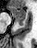 Medial temporal lobe; MR

The posterior hippocampus is located at l=15, t=20, r=23, b=25. The anterior hippocampus appears at l=9, t=6, r=25, b=19.